FLAIR MR.
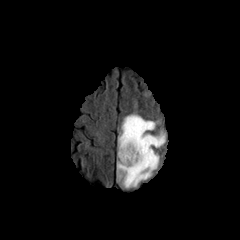
T1-weighted MRI.
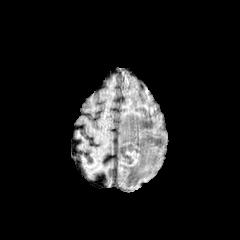
Post-contrast T1-weighted MRI.
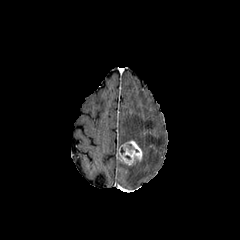
T2-weighted magnetic resonance.
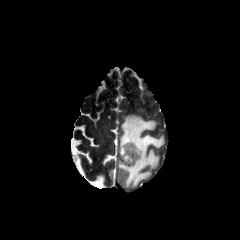
240x240 px
{
  "edema": [
    "(117,113,165,189)"
  ],
  "enhancing_tumor": [
    "(118,140,142,165)"
  ]
}